Liver. CT image.

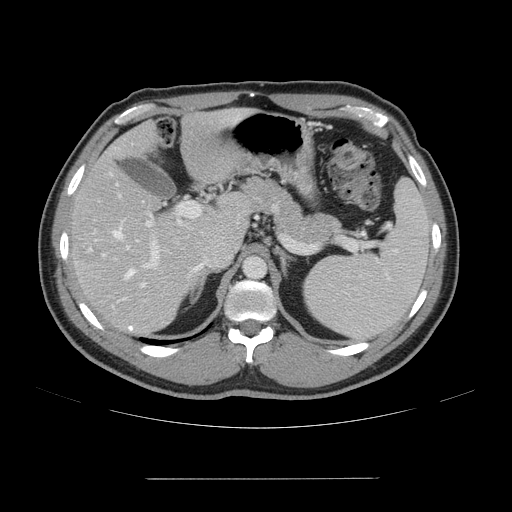
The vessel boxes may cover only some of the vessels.
<segmentation>
  <hepatic_vessel>x1=146 y1=213 x2=151 y2=226, x1=113 y1=220 x2=123 y2=237, x1=94 y1=239 x2=97 y2=240, x1=117 y1=300 x2=119 y2=301, x1=124 y1=270 x2=134 y2=278, x1=143 y1=244 x2=158 y2=267, x1=116 y1=184 x2=117 y2=185, x1=178 y1=221 x2=181 y2=223, x1=110 y1=172 x2=111 y2=174, x1=94 y1=229 x2=95 y2=233, x1=122 y1=298 x2=126 y2=299, x1=127 y1=246 x2=128 y2=248, x1=141 y1=283 x2=144 y2=286, x1=118 y1=193 x2=120 y2=196</hepatic_vessel>
  <liver_tumor>x1=79 y1=247 x2=103 y2=263</liver_tumor>
</segmentation>